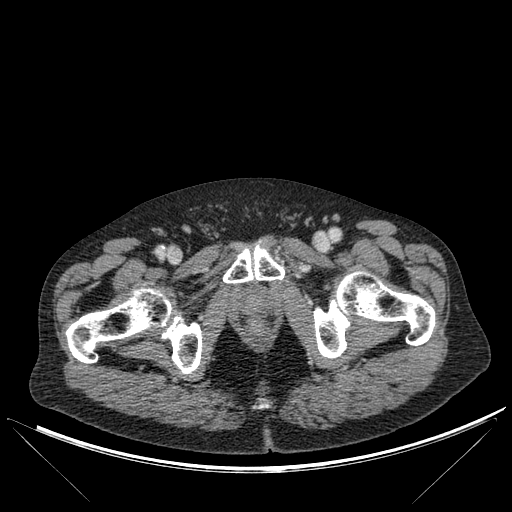 Computed tomography
Bone: bounding box box=[66, 288, 202, 373]; box=[314, 271, 435, 358]; box=[223, 244, 284, 283].